Slice index 57, Field of view 240 mm wide, 1.00 mm slice spacing, 240x240
FLAIR MR.
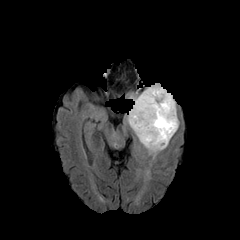
T1-weighted MR.
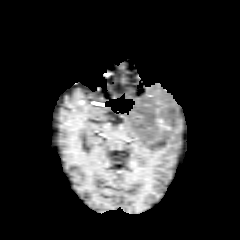
Post-contrast T1-weighted MRI.
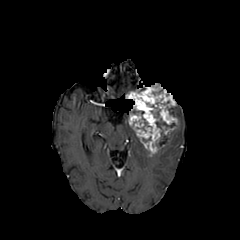
T2-weighted MR image.
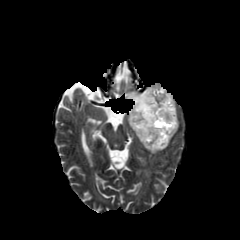
non-enhancing_tumor_core:
  - [x1=151, y1=105, x2=175, y2=131]
  - [x1=165, y1=106, x2=175, y2=115]
  - [x1=157, y1=135, x2=168, y2=146]
enhancing_tumor:
  - [x1=127, y1=86, x2=177, y2=152]
edema:
  - [x1=123, y1=112, x2=144, y2=147]
  - [x1=145, y1=119, x2=179, y2=159]